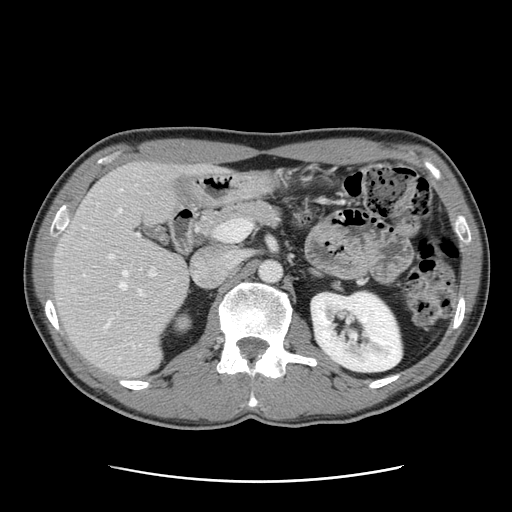
CT image
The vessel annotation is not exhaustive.
11 hepatic vessel regions are located at (137, 234, 138, 235), (83, 227, 84, 228), (132, 345, 134, 346), (123, 271, 126, 275), (118, 208, 120, 211), (149, 268, 155, 275), (119, 189, 121, 190), (105, 322, 109, 329), (108, 254, 113, 258), (139, 290, 144, 296), (120, 283, 125, 289).